CT slice | Slice index 37

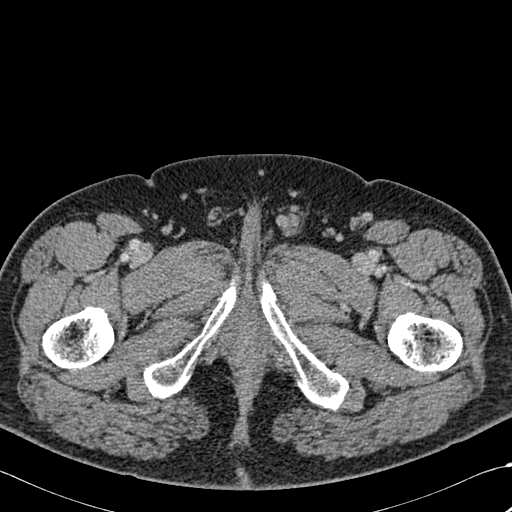

bone:
  - [388,312,462,372]
  - [144,281,236,398]
  - [42,307,113,369]
  - [261,282,348,409]